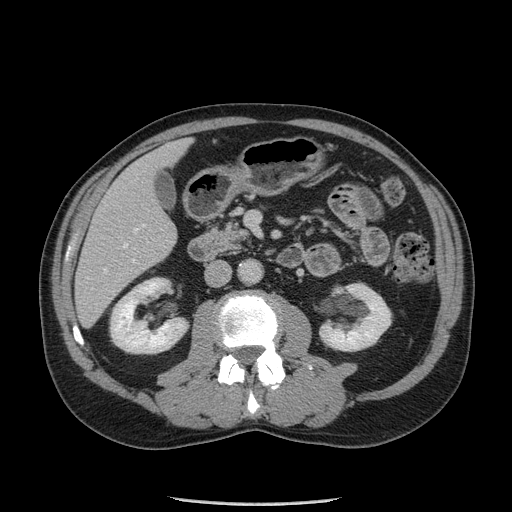 Abdomen, Computed tomography
Pancreas = [205, 221, 249, 253].